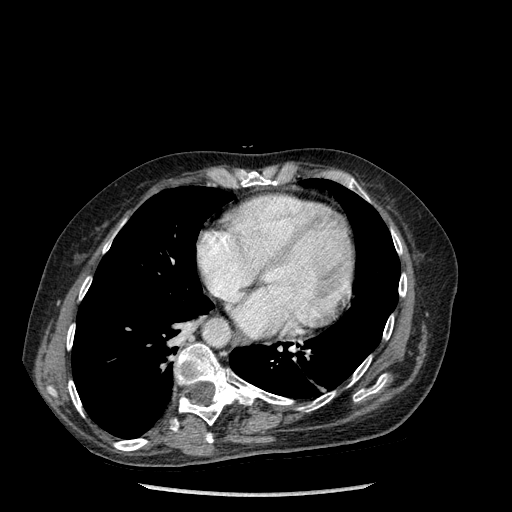

CT; 512x512; Thorax

2 lung regions are located at 229, 179, 400, 398; 71, 186, 234, 438. The top 15 bone regions (of 17) are bounded by 170, 418, 178, 431; 174, 343, 293, 425; 66, 324, 74, 349; 102, 221, 124, 253; 235, 170, 280, 186; 114, 438, 147, 450; 383, 315, 393, 339; 68, 380, 84, 416; 348, 355, 371, 386; 79, 276, 91, 300; 297, 391, 335, 411; 353, 374, 387, 401; 346, 178, 369, 201; 398, 273, 407, 296; 391, 229, 402, 254.